CT image. Slice 30/39. 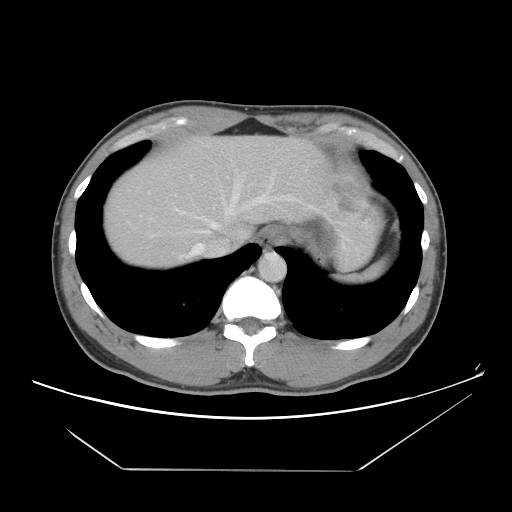

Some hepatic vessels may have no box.
• liver tumor: bbox(330, 178, 380, 225)
• hepatic vessel: bbox(180, 240, 227, 257); bbox(150, 218, 153, 219); bbox(307, 205, 318, 210); bbox(190, 174, 192, 176); bbox(148, 191, 150, 193); bbox(150, 235, 153, 237); bbox(221, 169, 301, 219); bbox(174, 208, 185, 214); bbox(249, 184, 250, 185); bbox(193, 216, 223, 236)